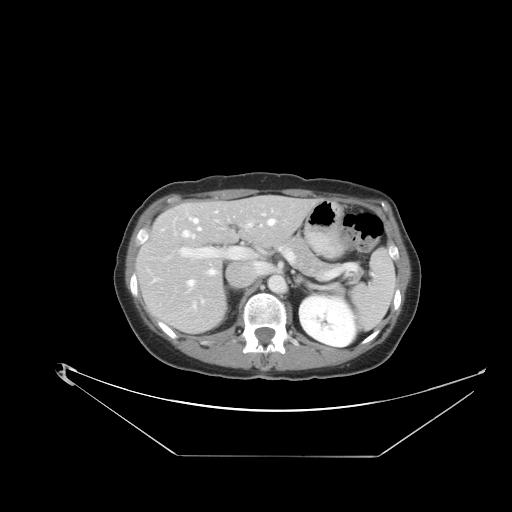 CT, Image size 512x512, Abdomen

The pancreas lies within [288, 236, 336, 275].